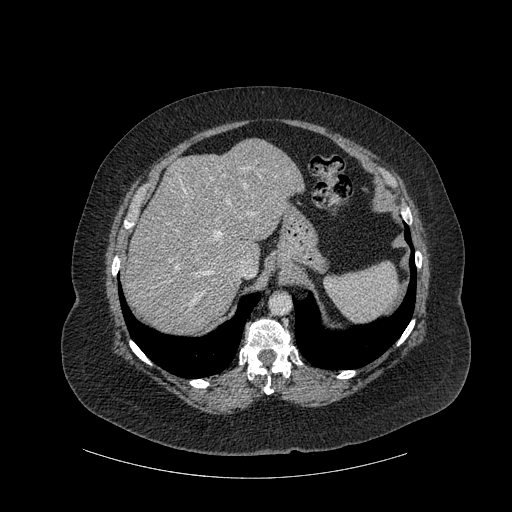 Computed tomography
Lung: (293,226,416,369), (119,287,260,378).
Liver: (126,139,304,335).
Bone: (264,376,273,394), (415,251,421,267), (401,208,411,223), (337,370,354,378), (397,320,414,345), (190,379,208,387), (130,341,151,364), (112,256,119,275), (240,319,301,379).